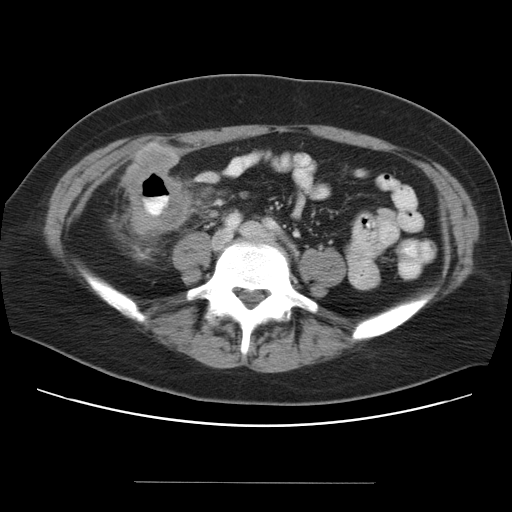

512x512; CT scan slice
Colon tumor: 123,143,187,231.